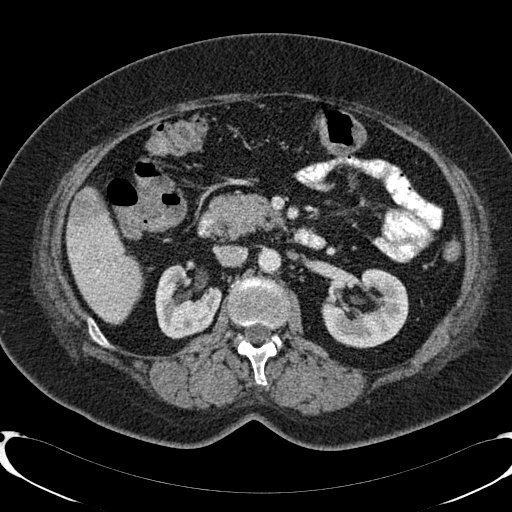
512x512; CT slice
The liver is located at bbox(66, 209, 140, 323). The hepatic lesion is located at bbox(70, 188, 104, 225). 2 kidney regions are bounded by bbox(155, 263, 221, 337); bbox(308, 262, 407, 347).